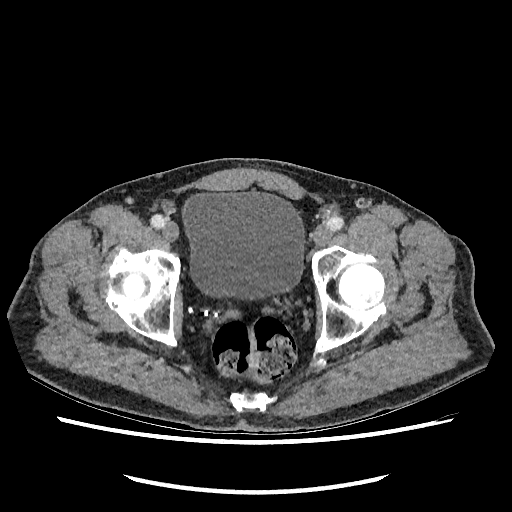

Computed tomography
Urinary bladder at box(182, 190, 304, 299).